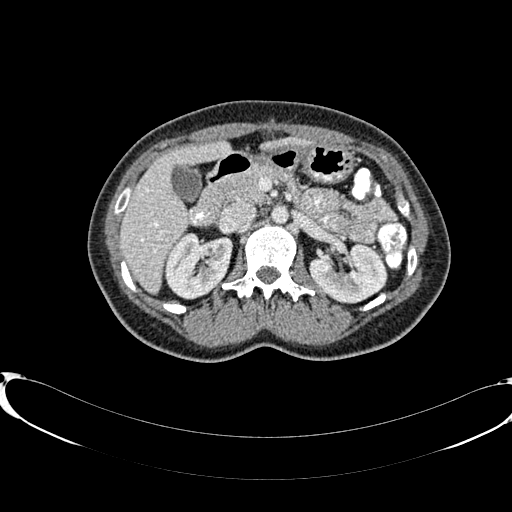 Liver. Computed tomography.

liver:
  - (x1=261, y1=138, x2=309, y2=149)
  - (x1=119, y1=142, x2=229, y2=293)
kidney:
  - (x1=311, y1=246, x2=385, y2=301)
  - (x1=167, y1=235, x2=230, y2=297)